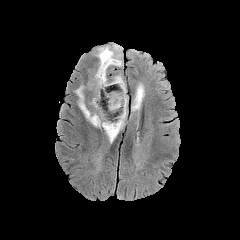
FLAIR MR.
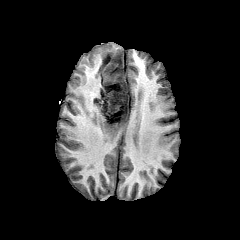
Same slice, T1-weighted MR.
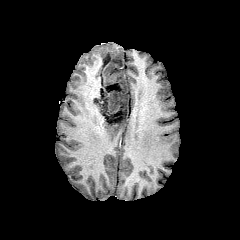
Same slice, post-contrast T1-weighted MRI.
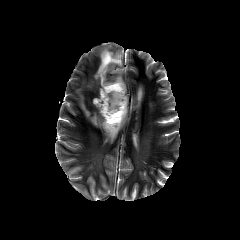
Same slice, T2-weighted MR.
Image size 240x240
The edema is bounded by [76,44,144,142]. 2 non-enhancing tumor core regions are located at [99,82,125,125], [100,56,111,67].